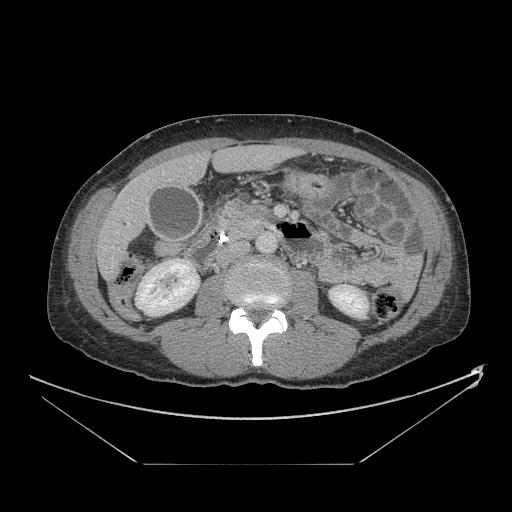 CT
{"pancreas": ["215 195 279 241"]}